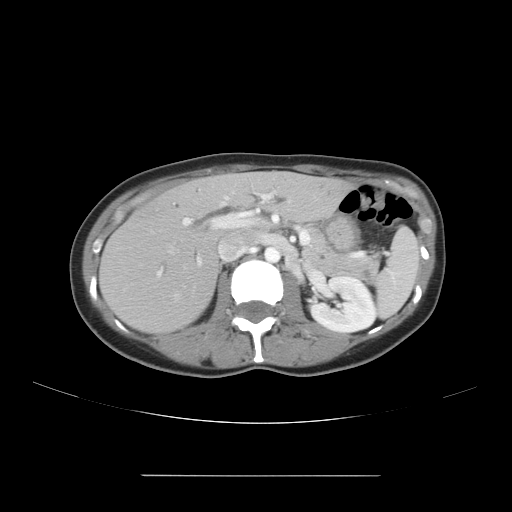

CT; Abdomen
The pancreas is at (left=301, top=229, right=378, bottom=285).